Computed tomography 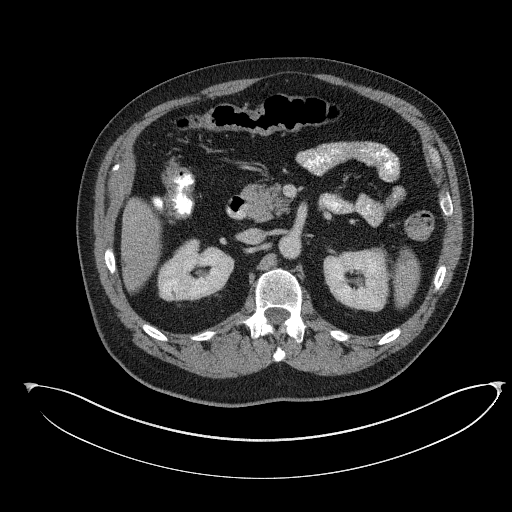

Pancreas at (246,183,289,222).